Slice 92 of 455. CT image.

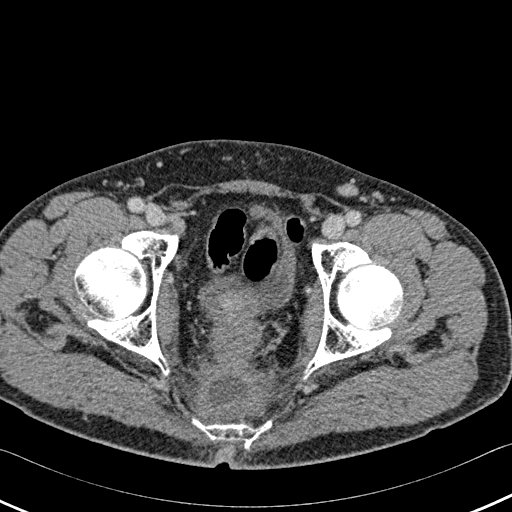 {"urinary_bladder": ["x1=199, y1=217, x2=295, y2=319"], "bone": ["x1=192, y1=418, x2=271, y2=447", "x1=75, y1=231, x2=178, y2=374", "x1=303, y1=242, x2=402, y2=379"]}